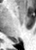 36x50 px, Magnetic resonance, Medial temporal lobe

Posterior hippocampus — 12, 40, 18, 42.